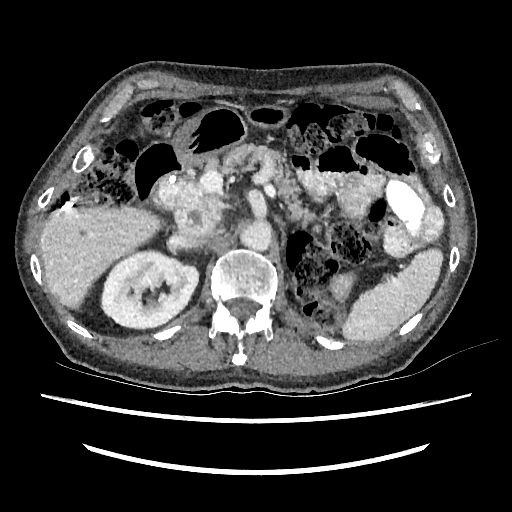
CT slice | Abdomen

Liver: region(41, 207, 157, 307).
Kidney: region(102, 252, 198, 328).